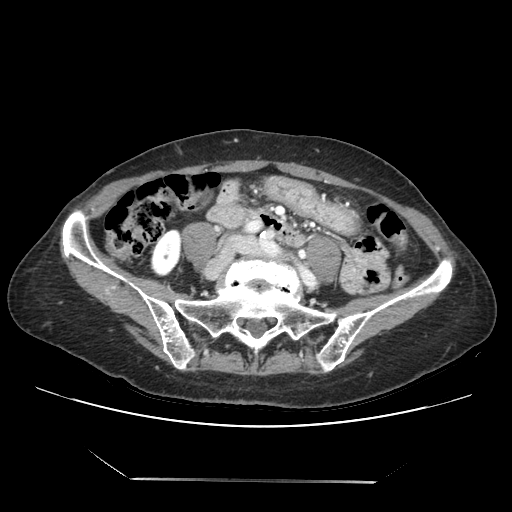

512x512 px; Computed tomography
Pancreas = [207, 178, 260, 229].